Slice index 33, Abdomen, CT scan slice
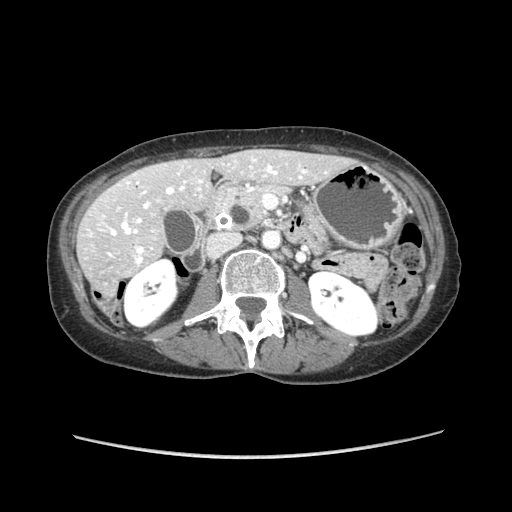

Pancreas: box=[299, 202, 328, 246]; box=[213, 187, 284, 231].